Chest | CT image | 512x512 | Slice 444 of 565 | Image width 335 mm
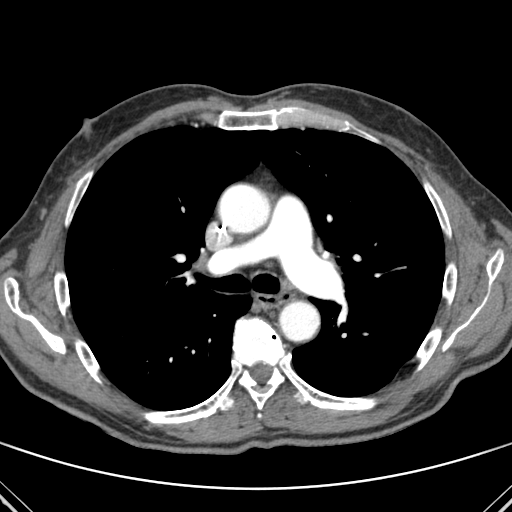
Bone = <bbox>486, 251, 503, 284</bbox>, <bbox>417, 328, 441, 370</bbox>, <bbox>442, 297, 487, 351</bbox>, <bbox>65, 171, 92, 225</bbox>, <bbox>54, 272, 69, 315</bbox>, <bbox>443, 263, 456, 304</bbox>, <bbox>424, 182, 451, 237</bbox>, <bbox>335, 121, 350, 130</bbox>, <bbox>4, 277, 65, 353</bbox>, <bbox>144, 317, 376, 423</bbox>, <bbox>75, 340, 101, 382</bbox>, <bbox>219, 107, 299, 129</bbox>.
Lung = <bbox>65, 126, 444, 410</bbox>.